CT scan slice; Slice index 178
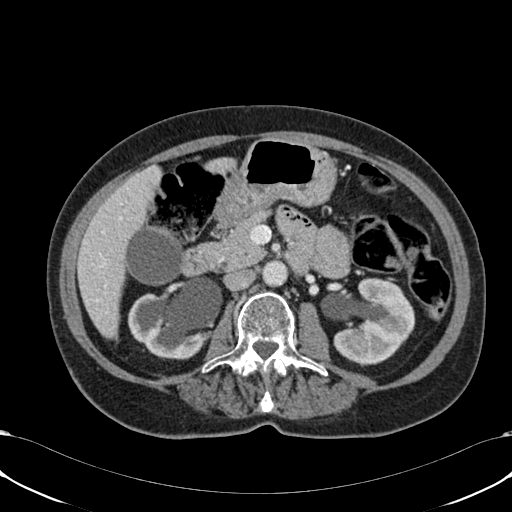 {
  "kidney": [
    "(left=128, top=291, right=223, bottom=358)",
    "(left=334, top=279, right=414, bottom=363)"
  ],
  "liver": [
    "(left=78, top=165, right=160, bottom=338)",
    "(left=208, top=158, right=233, bottom=172)"
  ]
}